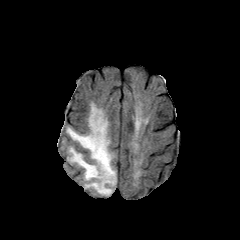
FLAIR MR image.
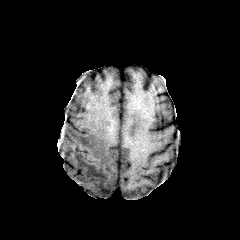
T1-weighted MRI.
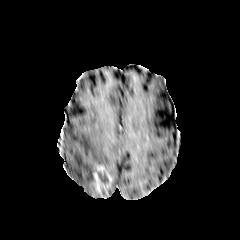
Same slice, post-contrast T1-weighted MR.
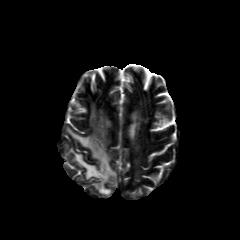
T2-weighted MR of the same slice.
240x240 | Head
Non-enhancing tumor core: x1=90 y1=167 x2=111 y2=193.
Enhancing tumor: x1=97 y1=166 x2=112 y2=182, x1=93 y1=172 x2=107 y2=193.
Edema: x1=66 y1=104 x2=116 y2=196.